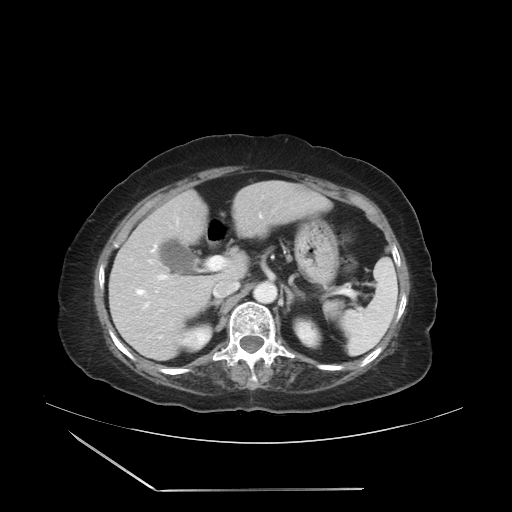

CT scan slice. Abdomen.
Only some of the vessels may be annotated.
• hepatic vessel: (left=135, top=289, right=150, bottom=308), (left=171, top=302, right=174, bottom=305), (left=148, top=259, right=153, bottom=263), (left=176, top=217, right=178, bottom=225), (left=138, top=316, right=139, bottom=317), (left=159, top=335, right=161, bottom=337), (left=157, top=274, right=169, bottom=279), (left=156, top=288, right=158, bottom=292), (left=171, top=282, right=173, bottom=284), (left=150, top=244, right=156, bottom=252), (left=159, top=309, right=163, bottom=311), (left=171, top=291, right=174, bottom=292)